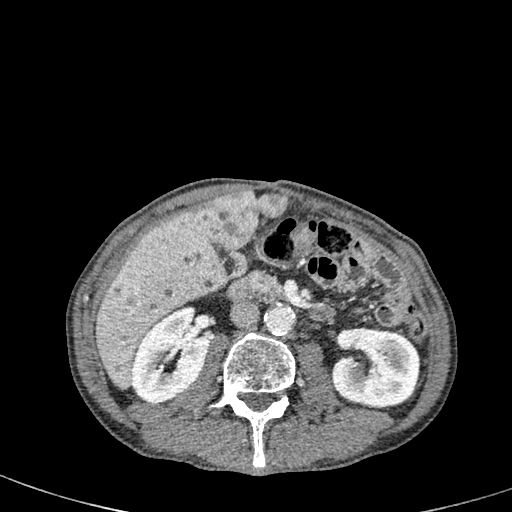
CT slice
Findings:
* liver lesion: <box>195,190,285,247</box>, <box>112,287,121,296</box>
* liver: <box>95,205,225,388</box>
* kidney: <box>333,329,418,406</box>, <box>131,308,211,403</box>